512x512 px. CT. 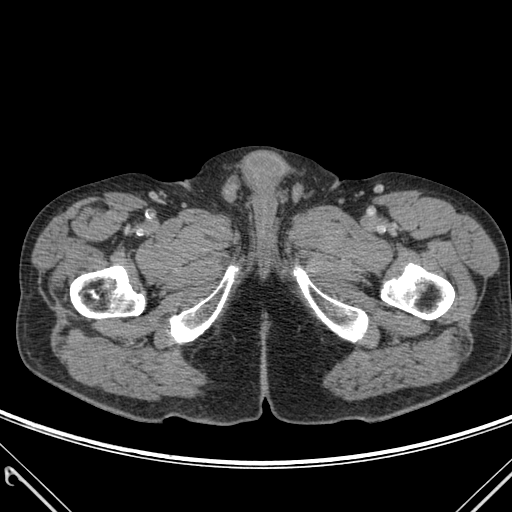

Bone: bounding box box(381, 263, 454, 319); box(294, 267, 367, 341); box(170, 266, 236, 342); box(70, 266, 144, 318).